MRI slice. Hippocampus. 32x49. 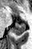 Posterior hippocampus: (13, 24, 25, 35).